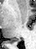 MRI
Posterior hippocampus — 8,38,18,43.